CT scan slice 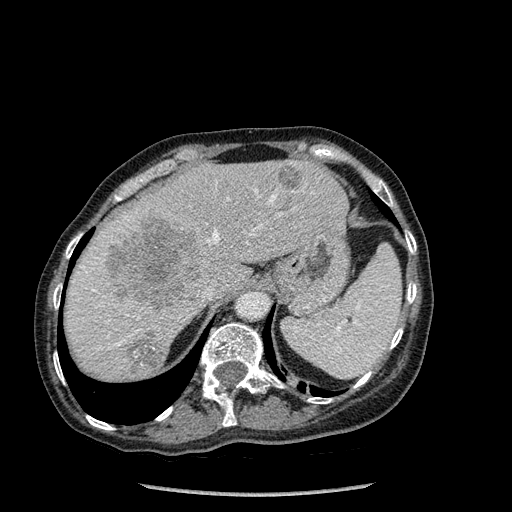
13 bone regions are located at x1=65 y1=234 x2=81 y2=258, x1=406 y1=282 x2=416 y2=303, x1=405 y1=230 x2=416 y2=253, x1=53 y1=283 x2=62 y2=309, x1=353 y1=371 x2=371 y2=388, x1=86 y1=415 x2=114 y2=430, x1=114 y1=194 x2=122 y2=201, x1=307 y1=397 x2=332 y2=403, x1=389 y1=328 x2=402 y2=349, x1=201 y1=323 x2=285 y2=426, x1=371 y1=179 x2=393 y2=206, x1=53 y1=352 x2=64 y2=384, x1=156 y1=406 x2=172 y2=421. 4 focal liver lesion regions are bounded by x1=103 y1=213 x2=201 y2=309, x1=127 y1=330 x2=164 y2=370, x1=282 y1=197 x2=291 y2=210, x1=279 y1=166 x2=300 y2=189. The liver is at x1=64 y1=159 x2=349 y2=382. 5 lung regions are bounded by x1=71 y1=236 x2=89 y2=266, x1=263 y1=316 x2=282 y2=377, x1=372 y1=195 x2=393 y2=220, x1=57 y1=328 x2=201 y2=424, x1=285 y1=379 x2=341 y2=396.